Head, 240x240, Slice index 100
FLAIR MRI.
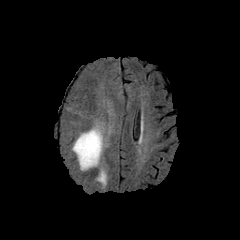
T1-weighted MR.
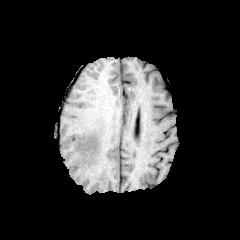
Post-contrast T1-weighted MRI.
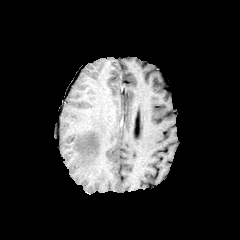
T2-weighted MR image.
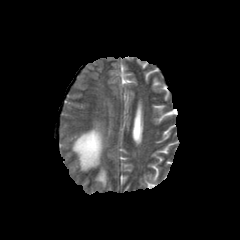
Edema — 72, 123, 103, 170; 96, 168, 106, 186.